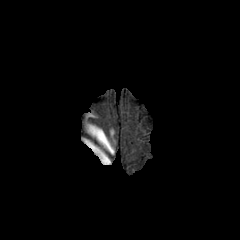
FLAIR magnetic resonance.
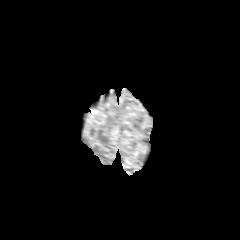
Same slice, T1-weighted MR image.
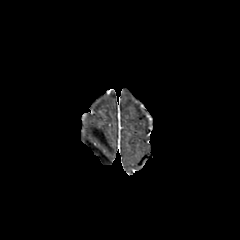
Post-contrast T1-weighted magnetic resonance of the same slice.
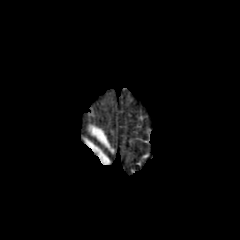
T2-weighted magnetic resonance of the same slice.
Head. 240x240.
<segmentation>
  <edema>rect(88, 125, 114, 154); rect(83, 139, 110, 164)</edema>
</segmentation>